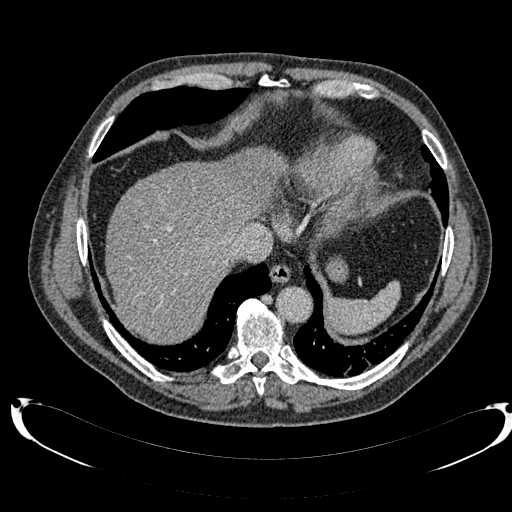 CT image
Segmented structures:
• liver: (x1=105, y1=148, x2=284, y2=341)
• hepatic lesion: (x1=167, y1=162, x2=222, y2=207)